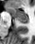

MRI slice. Segmented structures:
* anterior hippocampus: (left=8, top=7, right=28, bottom=18)
* posterior hippocampus: (left=17, top=19, right=28, bottom=23)